Slice index 40, CT 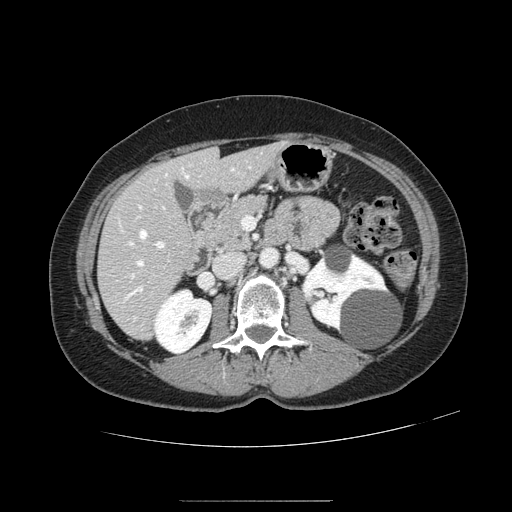
Pancreas at l=205, t=194, r=270, b=261.